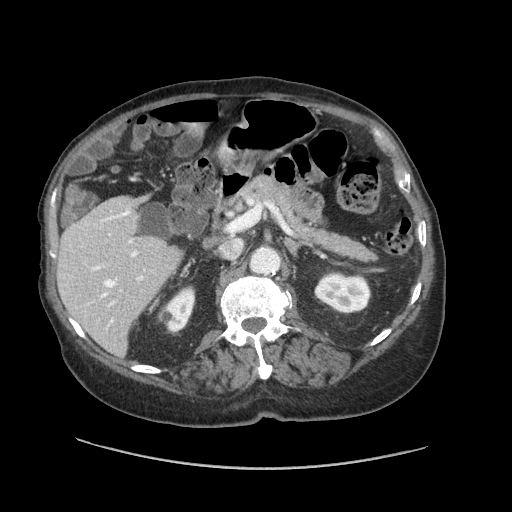

Abdomen, 512x512, CT scan slice
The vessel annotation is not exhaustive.
<segmentation>
  <hepatic_vessel>(233, 240, 241, 252), (104, 279, 115, 286), (221, 247, 234, 257)</hepatic_vessel>
</segmentation>